CT image. Brain. 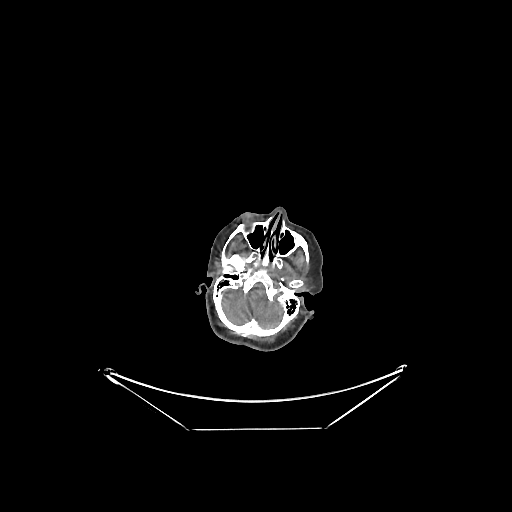 Annotated regions:
- brain: <bbox>221, 282, 284, 328</bbox>